Abdomen | CT slice 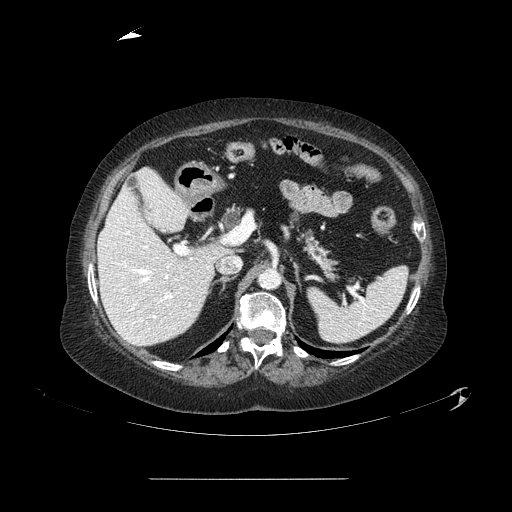 <segmentation>
  <pancreas>[223, 209, 241, 228], [300, 224, 337, 281]</pancreas>
</segmentation>